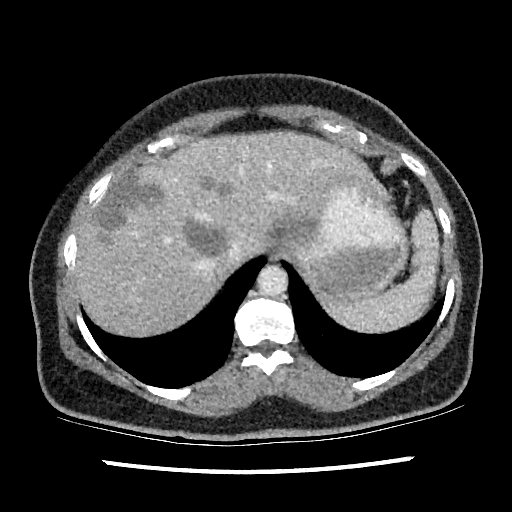
Computed tomography | 512x512

liver: left=77, top=133, right=388, bottom=334 | liver lesion: left=96, top=173, right=162, bottom=230; left=277, top=222, right=295, bottom=235; left=185, top=220, right=228, bottom=254; left=203, top=174, right=228, bottom=191; left=102, top=235, right=112, bottom=243